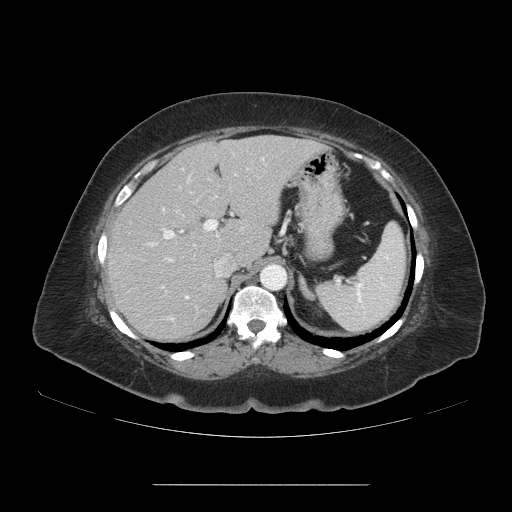

CT image.

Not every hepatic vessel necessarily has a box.
<segmentation>
  <hepatic_vessel>(162,228,174,239), (203,219,216,231), (214,254,234,277), (147,242,157,245), (162,207,164,211), (166,258,170,261), (246,168,247,169), (187,176,190,183), (169,318,172,319), (185,296,187,298)</hepatic_vessel>
</segmentation>